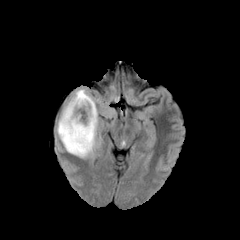
FLAIR MR image.
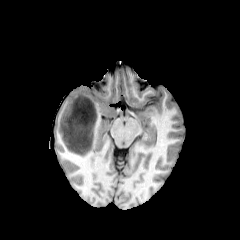
Same slice, T1-weighted magnetic resonance.
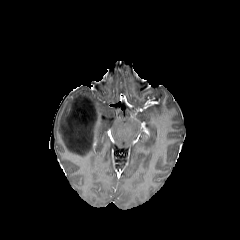
Post-contrast T1-weighted magnetic resonance.
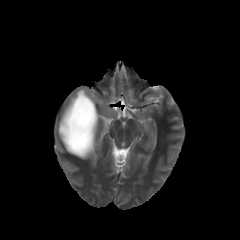
T2-weighted MR.
240x240 px
The non-enhancing tumor core is at (62,96,97,154). The edema lies within (56,88,102,158).